240x240. Brain. Slice 90/155.
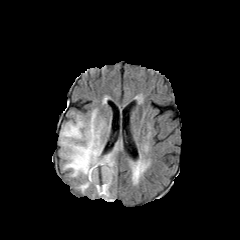
FLAIR MRI.
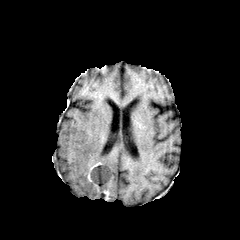
T1-weighted magnetic resonance.
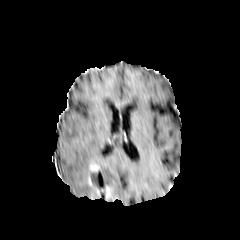
Post-contrast T1-weighted MR image.
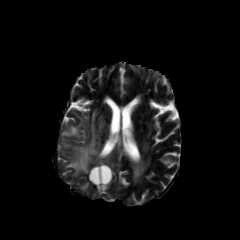
T2-weighted MR.
Findings:
• non-enhancing tumor core: {"x1": 90, "y1": 162, "x2": 111, "y2": 195}
• enhancing tumor: {"x1": 90, "y1": 163, "x2": 101, "y2": 172}
• edema: {"x1": 134, "y1": 163, "x2": 143, "y2": 177}, {"x1": 59, "y1": 110, "x2": 119, "y2": 201}